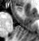

Magnetic resonance
- anterior hippocampus: <box>16,6,22,11</box>